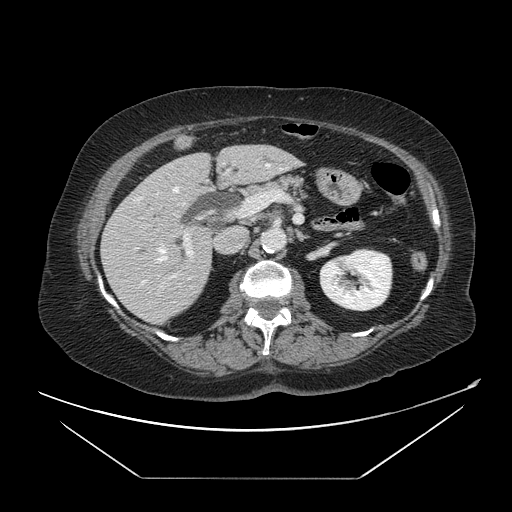

CT scan slice.

{
  "pancreas": [
    "bbox=[266, 176, 307, 197]"
  ]
}